FLAIR MRI.
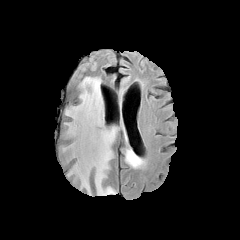
T1-weighted MR.
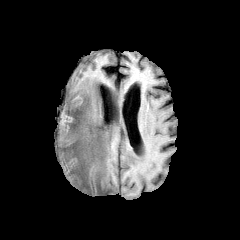
Post-contrast T1-weighted magnetic resonance.
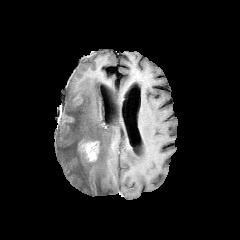
T2-weighted MR.
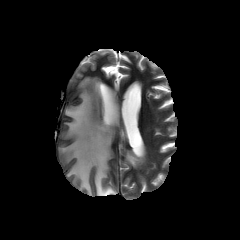
2 edema regions are bounded by bbox(123, 149, 138, 166); bbox(62, 76, 127, 195). The enhancing tumor lies within bbox(78, 140, 98, 161). The non-enhancing tumor core appears at bbox(79, 150, 88, 161).